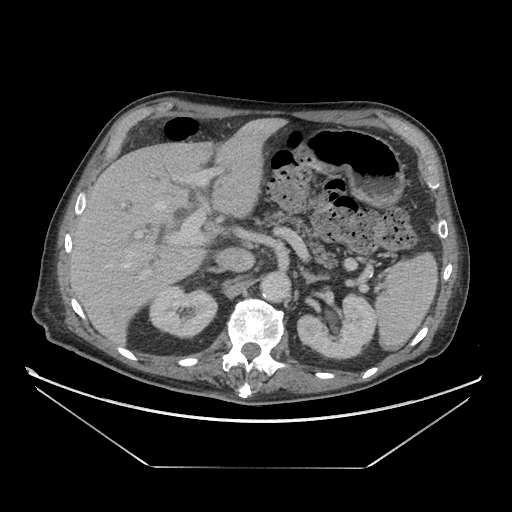

CT slice | Image size 512x512
The pancreas is located at x1=266 y1=213 x2=336 y2=266.